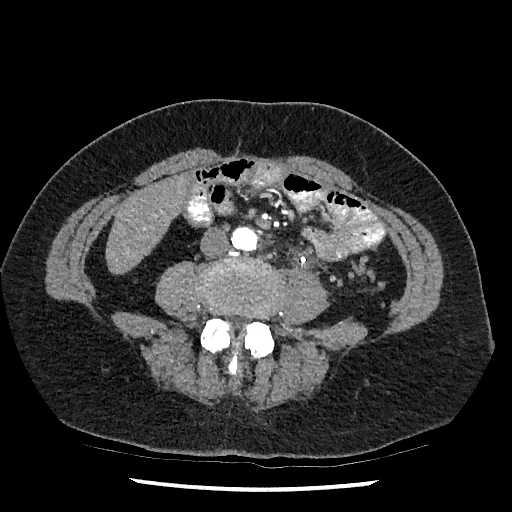
Computed tomography. Liver.
Liver = rect(107, 174, 189, 274).